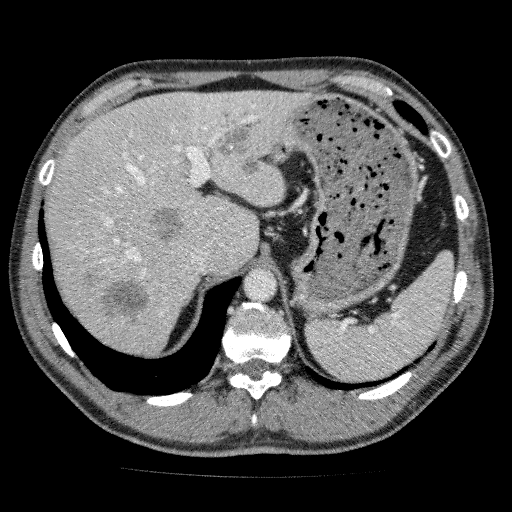 Computed tomography
Annotated regions:
• liver lesion: l=215, t=120, r=258, b=156; l=97, t=279, r=153, b=323; l=146, t=205, r=187, b=246; l=242, t=156, r=259, b=174; l=81, t=271, r=101, b=287; l=114, t=216, r=129, b=232
• liver: l=46, t=89, r=311, b=354